CT image | Field of view 360 mm wide, 5.00 mm slice spacing

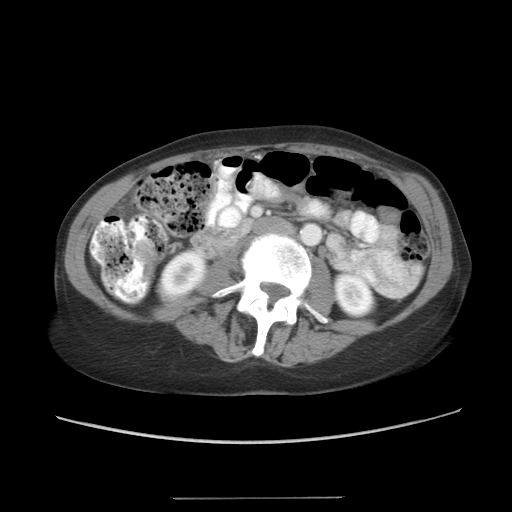

The colon tumor is bounded by l=135, t=241, r=159, b=280.